Field of view 378x378 mm; CT image; Slice 496/841; Liver; 512x512
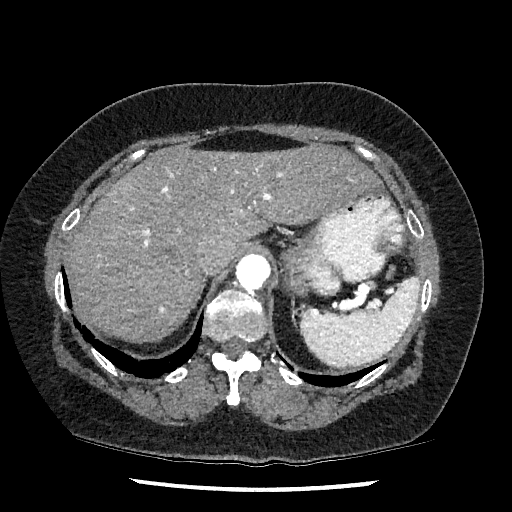
liver: [x1=68, y1=143, x2=381, y2=341]